Image size 512x512, Abdomen, CT slice

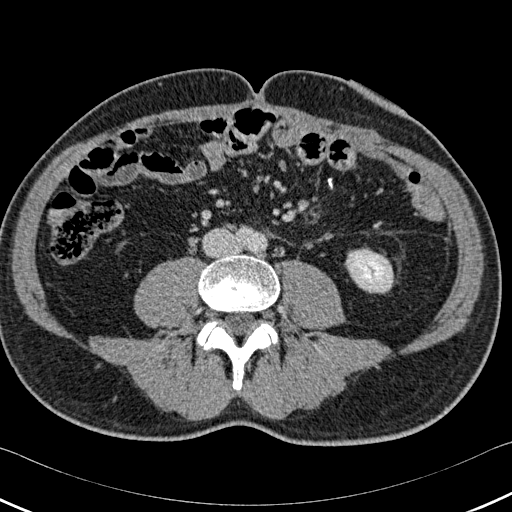
bone:
  - 198:255:279:311
  - 197:321:277:390
kidney:
  - 347:250:392:291